Head | Image size 240x240 | Slice index 77
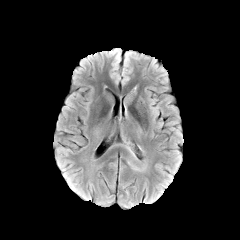
FLAIR MRI.
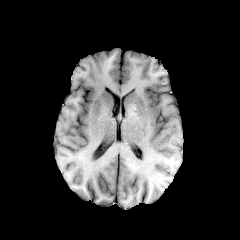
T1-weighted MR image of the same slice.
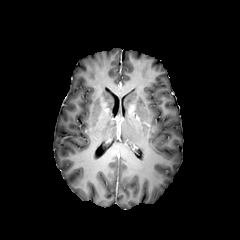
Post-contrast T1-weighted MRI of the same slice.
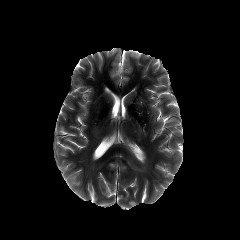
Same slice, T2-weighted MR.
Edema: x1=152, y1=105, x2=159, y2=114.